Image width 380 mm | CT slice

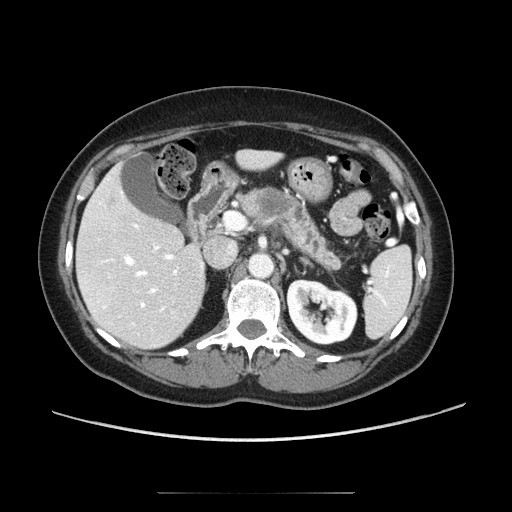

The pancreatic tumor appears at <bbox>257, 188, 292, 217</bbox>. The pancreas is located at <bbox>243, 189, 339, 269</bbox>.